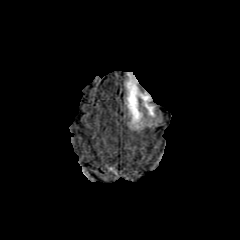
FLAIR magnetic resonance.
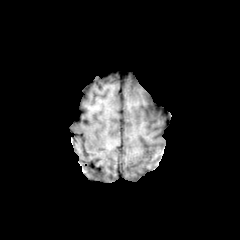
T1-weighted MR.
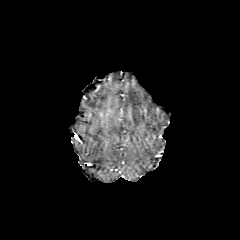
Post-contrast T1-weighted MRI of the same slice.
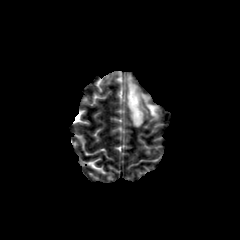
T2-weighted MR.
edema: left=126, top=74, right=154, bottom=127